Brain. Image width 240 mm. Slice 84 of 155.
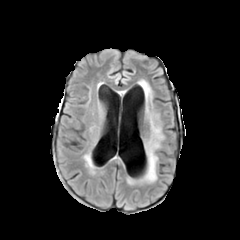
FLAIR MR.
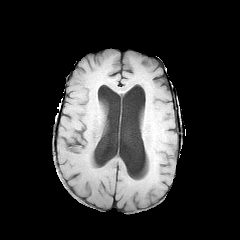
T1-weighted magnetic resonance.
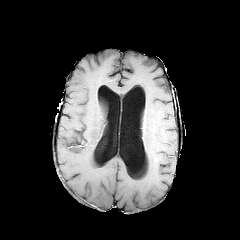
Same slice, post-contrast T1-weighted MRI.
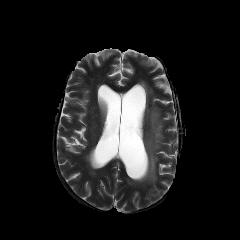
T2-weighted MRI.
2 edema regions appear at [142, 141, 157, 182], [139, 80, 150, 111].